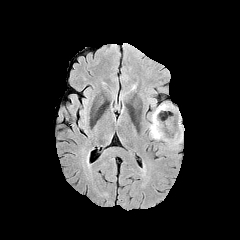
FLAIR MR image.
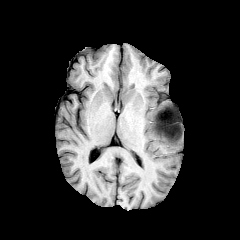
Same slice, T1-weighted MR image.
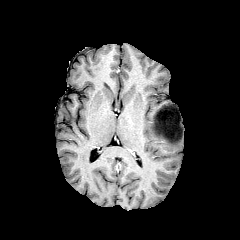
Post-contrast T1-weighted MR image of the same slice.
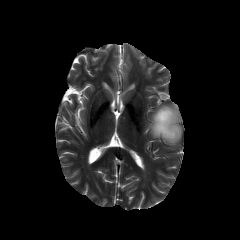
Same slice, T2-weighted MRI.
Head.
edema:
  - (148,104,182,146)
non-enhancing_tumor_core:
  - (154,113,180,142)